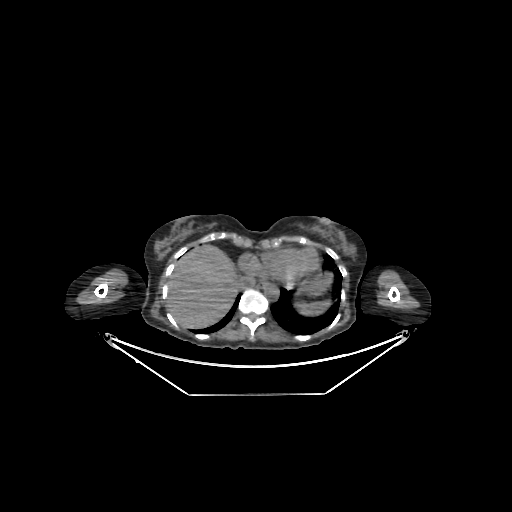 CT scan slice | Image size 512x512
<segmentation>
  <liver>[166, 245, 243, 328]</liver>
</segmentation>